Head
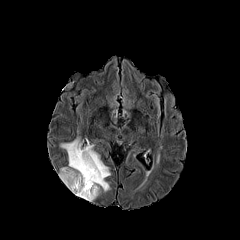
FLAIR MR.
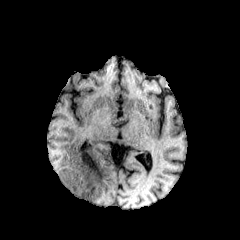
T1-weighted MRI.
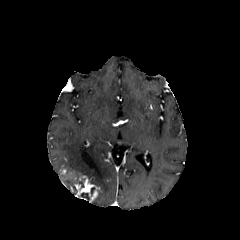
Post-contrast T1-weighted MR.
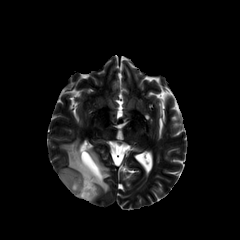
T2-weighted MRI of the same slice.
The enhancing tumor is bounded by <bbox>74, 175, 99, 201</bbox>. 2 edema regions are bounded by <bbox>61, 138, 110, 192</bbox>, <bbox>59, 173, 73, 189</bbox>. The non-enhancing tumor core is at <bbox>81, 187, 95, 200</bbox>.